CT scan slice. Field of view 360x360 mm.
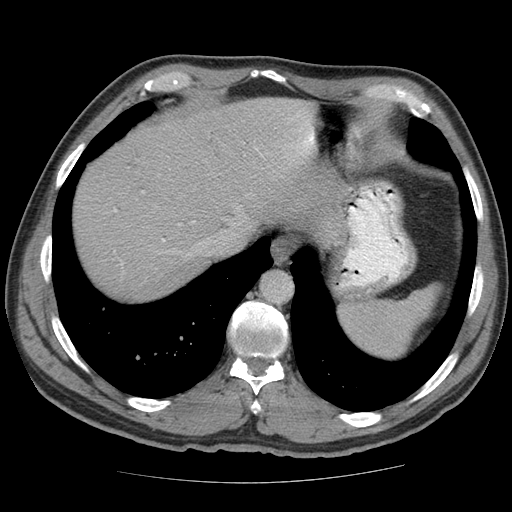

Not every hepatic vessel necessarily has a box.
hepatic_vessel:
  - 155 205 245 256
  - 114 210 115 211